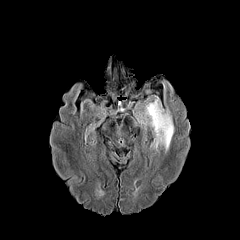
FLAIR MR image.
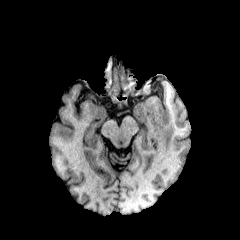
T1-weighted magnetic resonance of the same slice.
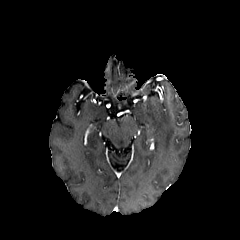
Same slice, post-contrast T1-weighted magnetic resonance.
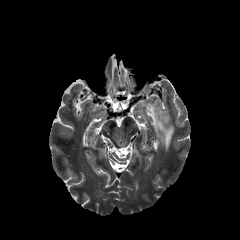
Same slice, T2-weighted MRI.
Edema: 143 97 174 154.